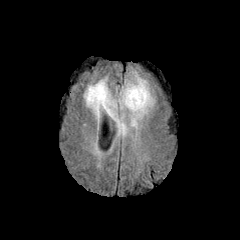
FLAIR magnetic resonance.
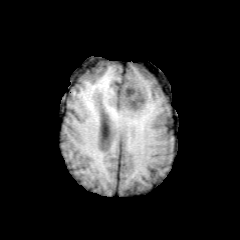
T1-weighted MR image.
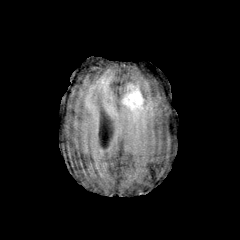
Post-contrast T1-weighted MR.
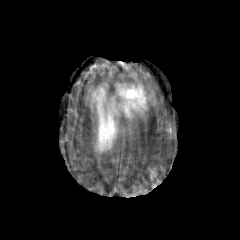
T2-weighted MRI of the same slice.
240x240
enhancing tumor: l=121, t=84, r=144, b=113 | edema: l=84, t=72, r=154, b=135